CT scan slice, Abdomen, Field of view 335 mm wide, 1.00 mm slice spacing, 512x512, Slice 355 of 455 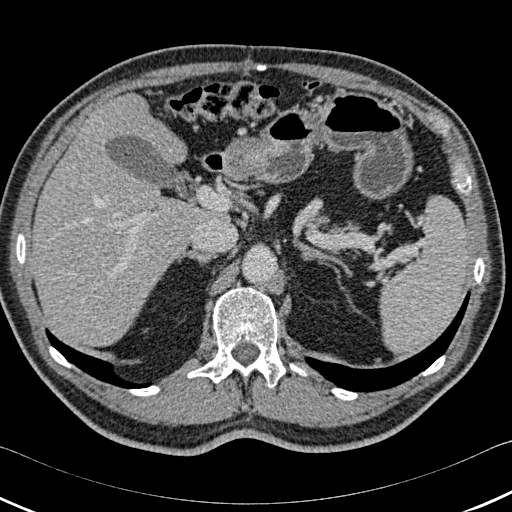
9 bone regions are located at box=[474, 258, 484, 283]; box=[290, 363, 307, 376]; box=[187, 287, 285, 387]; box=[457, 174, 471, 194]; box=[422, 356, 445, 375]; box=[49, 347, 70, 367]; box=[16, 234, 25, 263]; box=[331, 388, 357, 400]; box=[129, 386, 159, 396]. The liver lies within box=[33, 93, 218, 345]. 3 lung regions appear at box=[57, 341, 152, 388]; box=[305, 291, 470, 392]; box=[45, 328, 54, 339].